FLAIR MR.
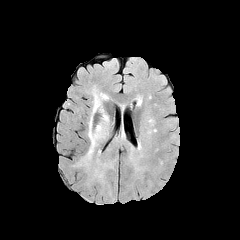
T1-weighted MR image.
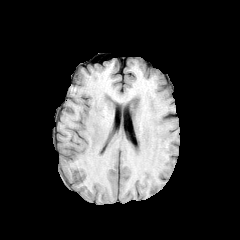
Post-contrast T1-weighted magnetic resonance.
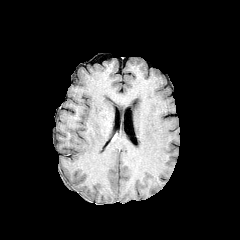
T2-weighted magnetic resonance.
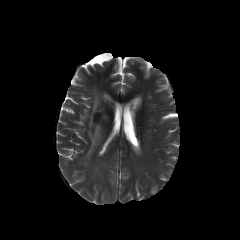
240x240 px
{
  "edema": [
    "(75,86,109,166)"
  ]
}